Slice 130 of 155 | Brain
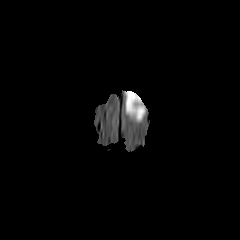
FLAIR MR.
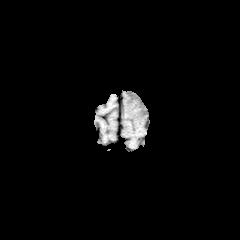
T1-weighted MR image.
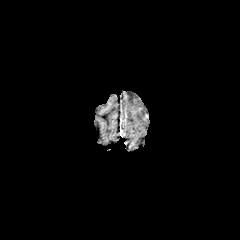
Post-contrast T1-weighted magnetic resonance of the same slice.
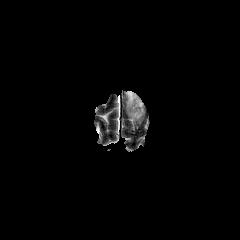
Same slice, T2-weighted MRI.
edema:
  - box(125, 91, 145, 123)